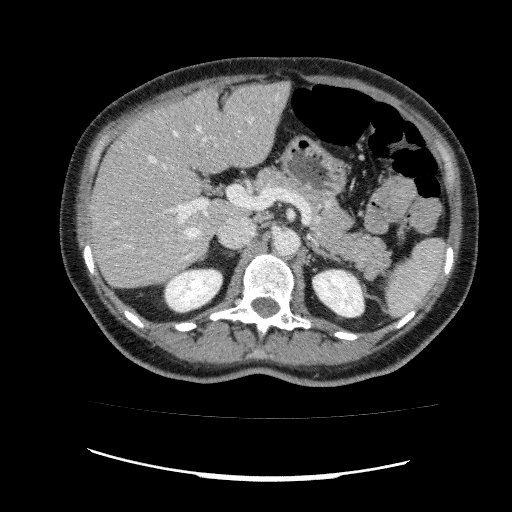

CT scan slice

The liver is located at <box>88,81,291,286</box>. 2 kidney regions appear at <box>313,270,363,316</box>, <box>165,270,221,311</box>.